240x240 px
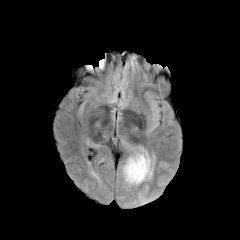
FLAIR magnetic resonance.
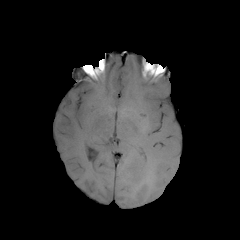
T1-weighted MRI of the same slice.
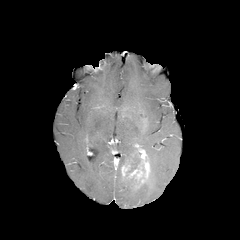
Same slice, post-contrast T1-weighted MR.
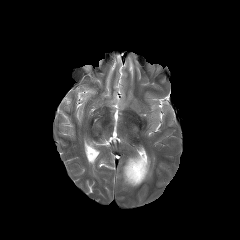
T2-weighted MR.
The edema appears at [125,153,141,165]. The enhancing tumor appears at [130,150,150,188]. The non-enhancing tumor core lies within [124,157,141,183].